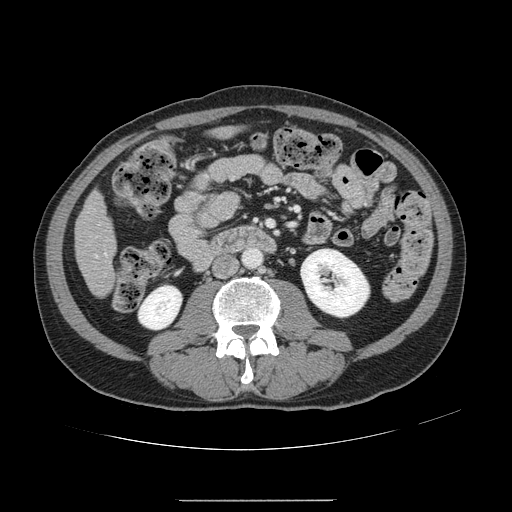 CT image. Liver. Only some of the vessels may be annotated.
hepatic_vessel:
  - (105, 252, 106, 255)